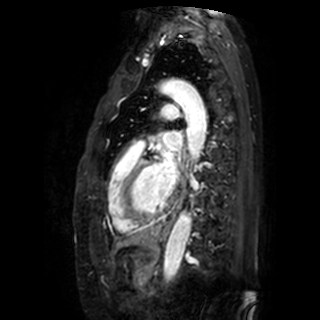

Heart; MR
Left atrium — [163,132,181,151], [158,149,175,189].